FLAIR MR image.
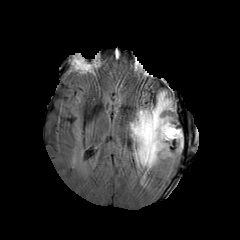
T1-weighted MRI.
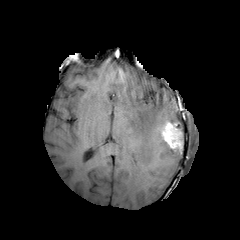
Post-contrast T1-weighted MR image.
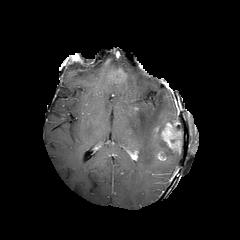
T2-weighted magnetic resonance.
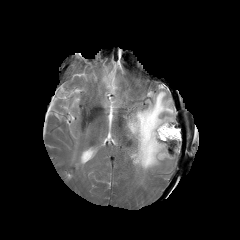
Image size 240x240, Brain
The non-enhancing tumor core appears at <box>166,137,180,151</box>. The edema is located at <box>127,90,181,174</box>. The enhancing tumor appears at <box>160,122,180,143</box>.